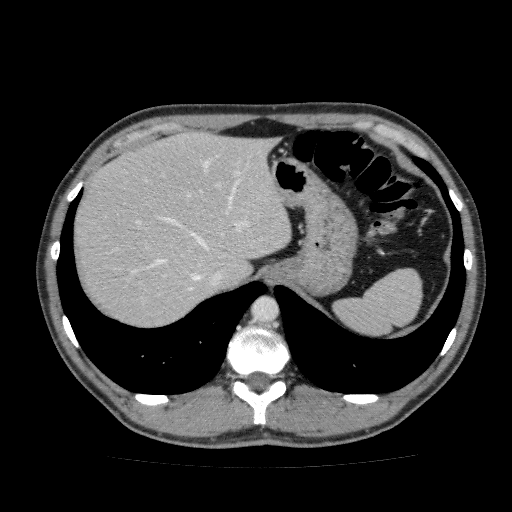

512x512 px. Abdomen. CT image. {"liver": ["73:132:291:327"]}